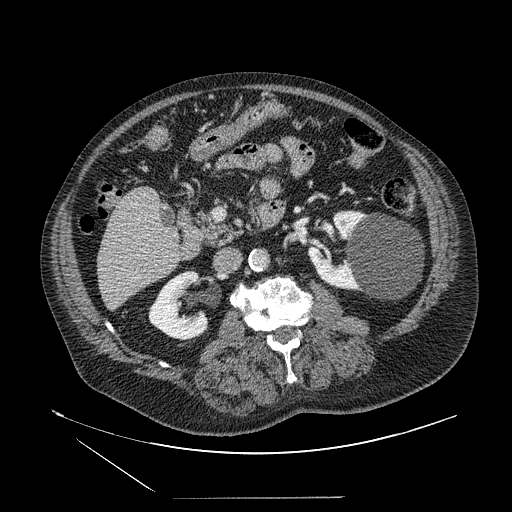
Abdomen, CT image
pancreas: 196:210:239:246